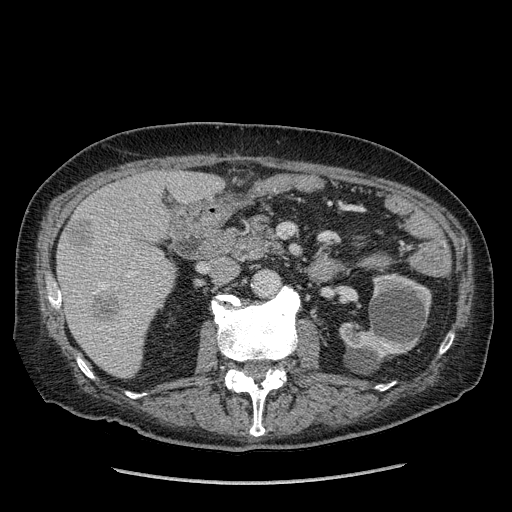

CT. Liver.
The liver is bounded by rect(57, 170, 223, 378). 2 hepatic lesion regions are bounded by rect(67, 217, 93, 247); rect(93, 292, 119, 320). 2 kidney regions appear at rect(339, 323, 417, 357); rect(373, 274, 430, 313).